Slice 637/896, Liver, Field of view 437x437 mm, CT slice 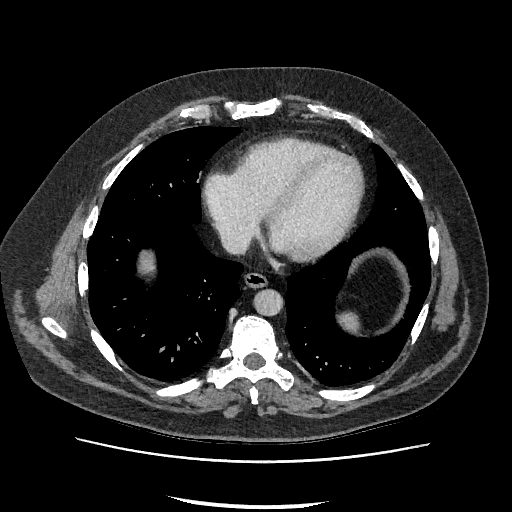

The liver is at region(140, 257, 154, 272).